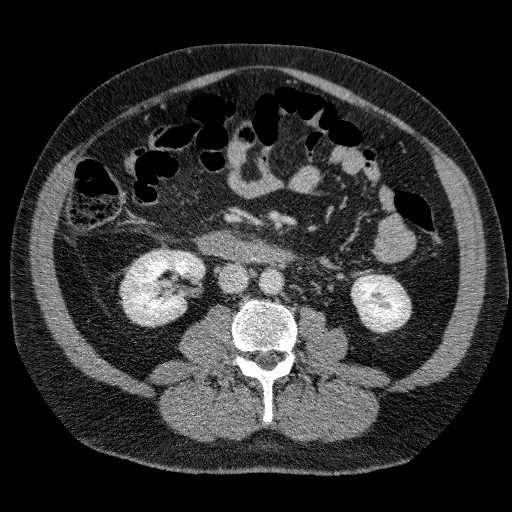
CT slice, 512x512 px, Abdomen
* kidney: [122,251,204,324], [352,275,410,331]